Slice 112 of 155. Image size 240x240. Brain.
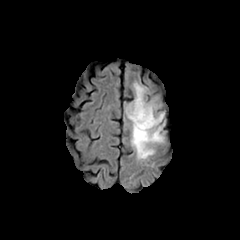
FLAIR MR.
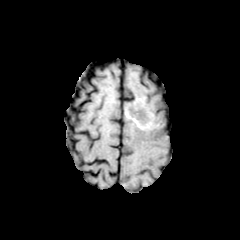
T1-weighted magnetic resonance of the same slice.
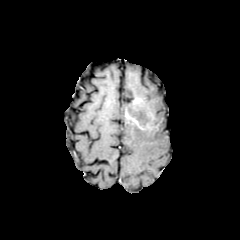
Post-contrast T1-weighted MR.
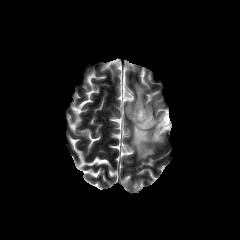
T2-weighted magnetic resonance of the same slice.
<segmentation>
  <edema>left=125, top=109, right=165, bottom=160; left=137, top=108, right=150, bottom=127; left=134, top=83, right=164, bottom=121</edema>
  <enhancing_tumor>left=134, top=98, right=142, bottom=107</enhancing_tumor>
  <non-enhancing_tumor_core>left=129, top=102, right=163, bottom=131</non-enhancing_tumor_core>
</segmentation>